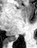

MRI

* posterior hippocampus: x1=8, y1=37, x2=17, y2=41